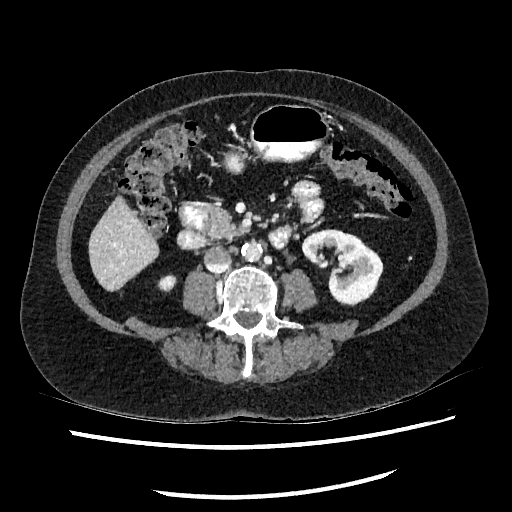

512x512 px; CT scan slice; Liver

{
  "liver": [
    "left=89, top=197, right=156, bottom=290"
  ],
  "kidney": [
    "left=161, top=277, right=173, bottom=288",
    "left=303, top=230, right=381, bottom=303"
  ]
}